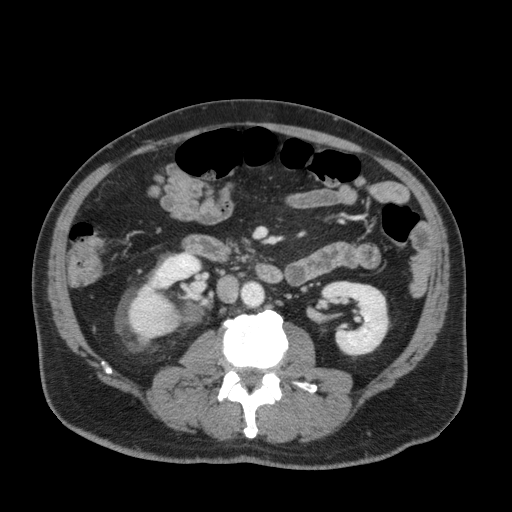

Computed tomography
kidney: <bbox>130, 252, 200, 337</bbox>, <bbox>323, 282, 387, 354</bbox>